FLAIR MR.
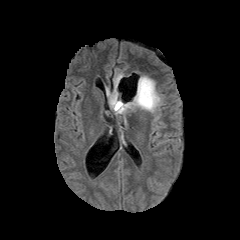
T1-weighted MRI.
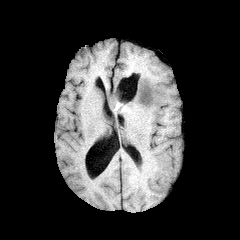
Post-contrast T1-weighted MR image.
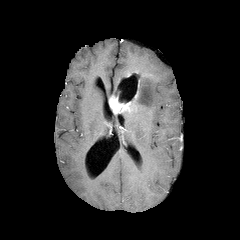
T2-weighted magnetic resonance.
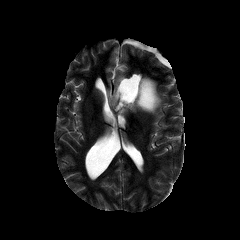
Brain
• edema: box(106, 69, 164, 117)
• non-enhancing tumor core: box(136, 78, 149, 107); box(108, 92, 135, 103)
• enhancing tumor: box(109, 95, 133, 114)